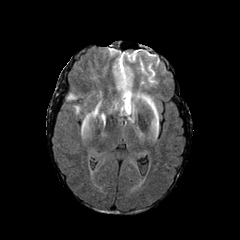
FLAIR MR.
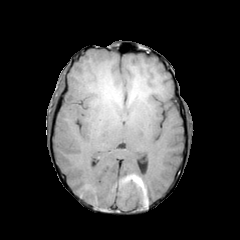
T1-weighted magnetic resonance.
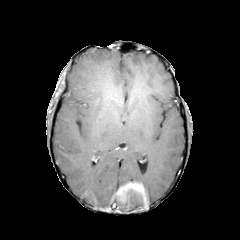
Post-contrast T1-weighted MR of the same slice.
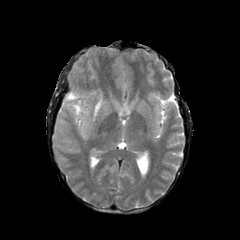
T2-weighted magnetic resonance of the same slice.
Edema: box(92, 101, 101, 118); box(66, 92, 79, 101).